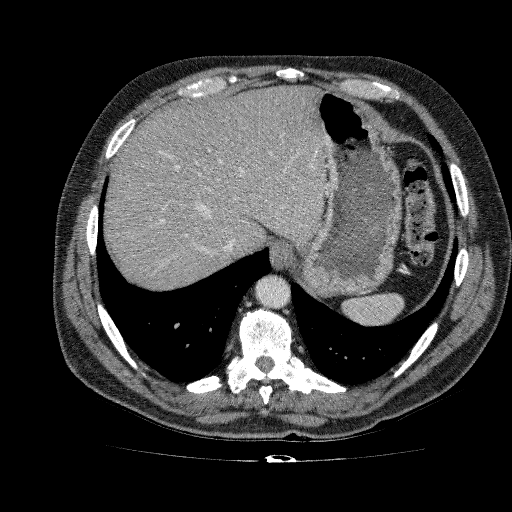 512x512. CT. Abdomen.
- liver: rect(104, 85, 325, 291)